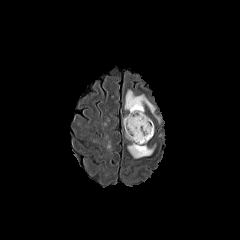
FLAIR MR.
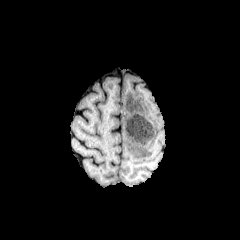
T1-weighted MRI.
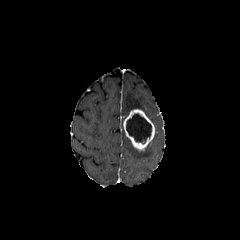
Post-contrast T1-weighted MRI of the same slice.
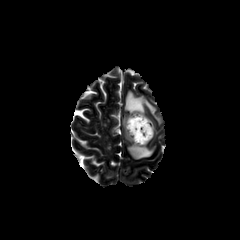
T2-weighted MR image.
<segmentation>
  <non-enhancing_tumor_core>(126, 114, 151, 143)</non-enhancing_tumor_core>
  <edema>(124, 90, 160, 123), (124, 133, 155, 159)</edema>
  <enhancing_tumor>(123, 108, 154, 150)</enhancing_tumor>
</segmentation>